CT image, Field of view 404 mm wide, 1.50 mm slice spacing, Liver, Image size 512x512 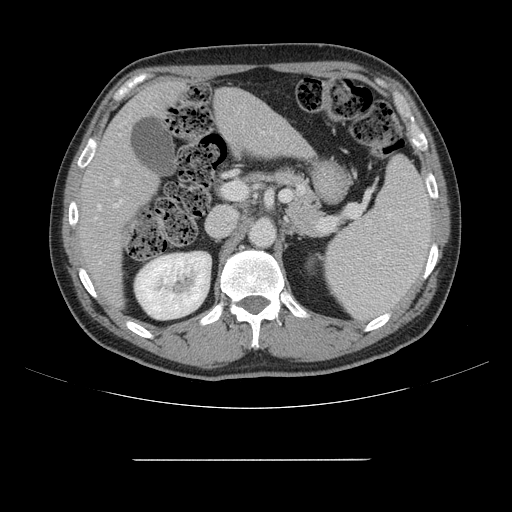

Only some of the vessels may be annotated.
5 hepatic vessel regions are bounded by [x1=115, y1=179, x2=119, y2=184], [x1=95, y1=217, x2=96, y2=219], [x1=98, y1=205, x2=100, y2=209], [x1=262, y1=132, x2=264, y2=133], [x1=113, y1=199, x2=122, y2=207].